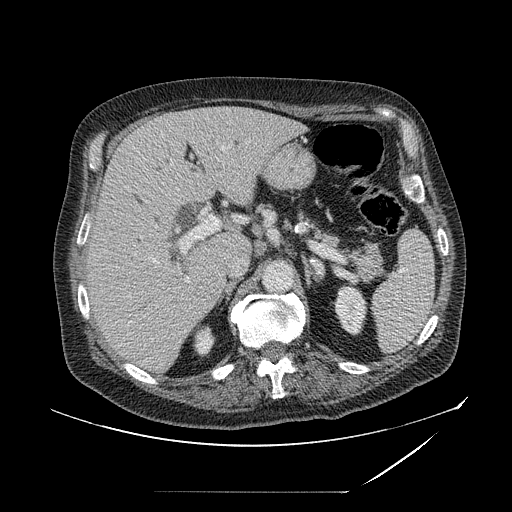

CT; 512x512
2 pancreas regions appear at 314 223 341 247, 348 242 384 282.